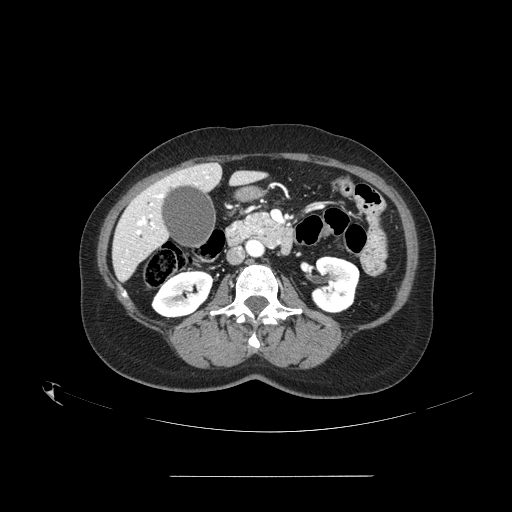 CT image
Annotated regions:
- pancreas: 238 213 281 248